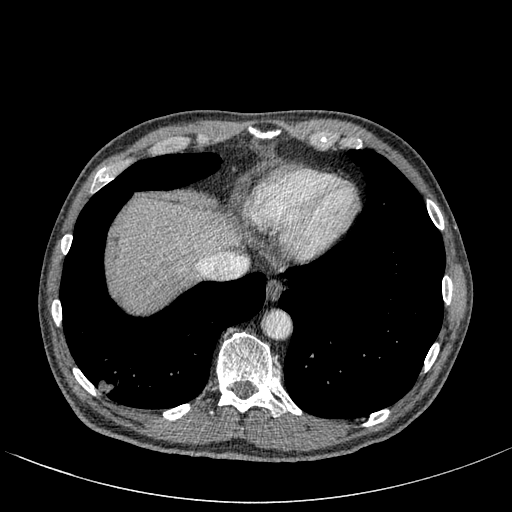
CT scan slice, Image size 512x512, Abdomen
Annotated regions:
• liver: 109:198:236:310